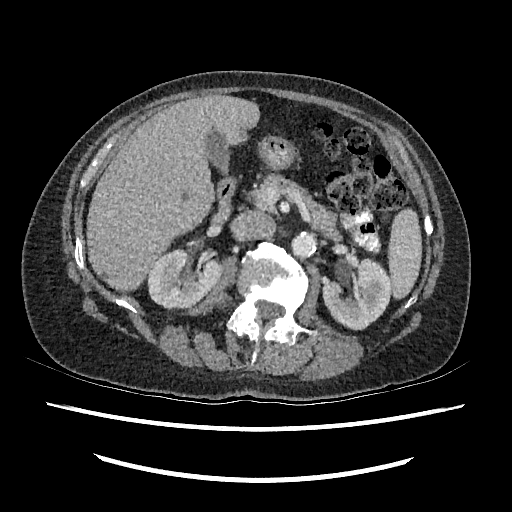
CT image, 512x512
Kidney — 148, 250, 221, 307; 323, 258, 390, 329.
Liver — 87, 96, 258, 291.